Field of view 38x43 mm, Medial temporal lobe, MRI slice, Slice index 8 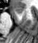 The anterior hippocampus lies within (left=14, top=8, right=23, bottom=13).